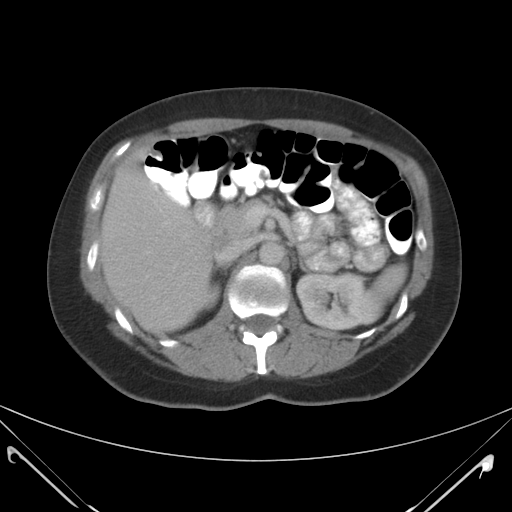

CT image, 512x512
spleen: rect(370, 263, 407, 308)